Computed tomography, Slice 58/424, Lower abdomen
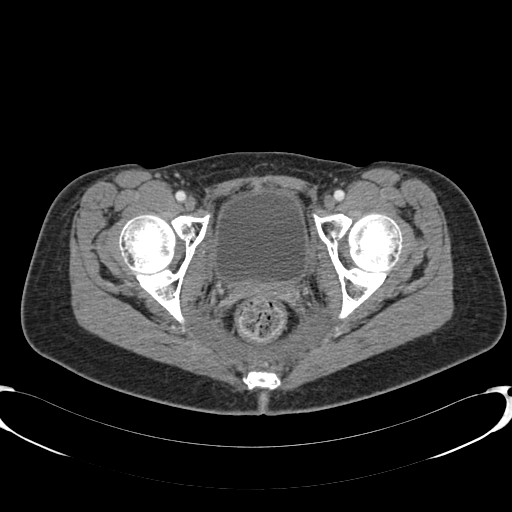 urinary bladder: x1=215, y1=192, x2=306, y2=281